Slice index 56. CT scan slice.
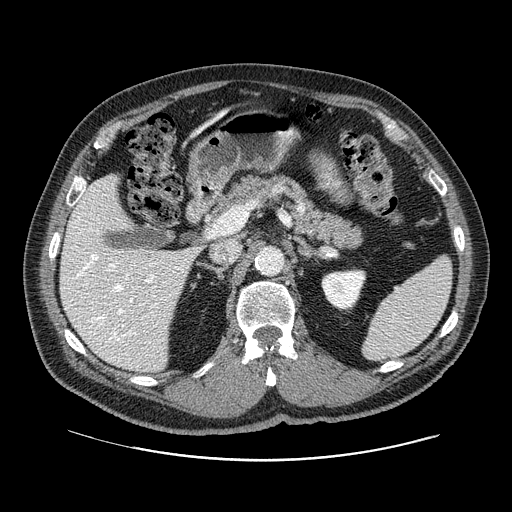 Findings:
• pancreas: (left=187, top=174, right=364, bottom=249)